CT image, 512x512, Slice index 235

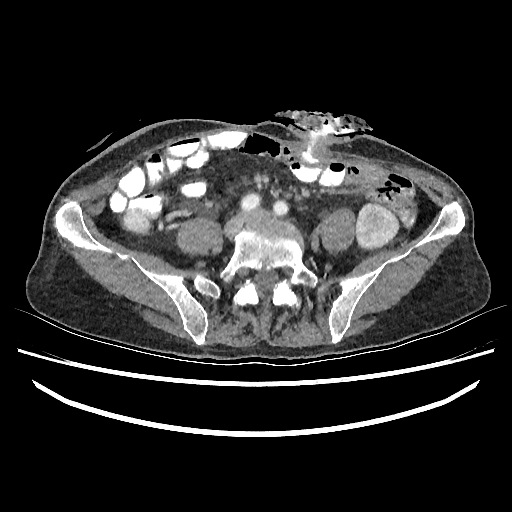
<segmentation>
  <kidney>[x1=356, y1=204, x2=398, y2=247], [x1=124, y1=216, x2=141, y2=231], [x1=385, y1=255, x2=403, y2=263]</kidney>
</segmentation>